Computed tomography. Abdomen.
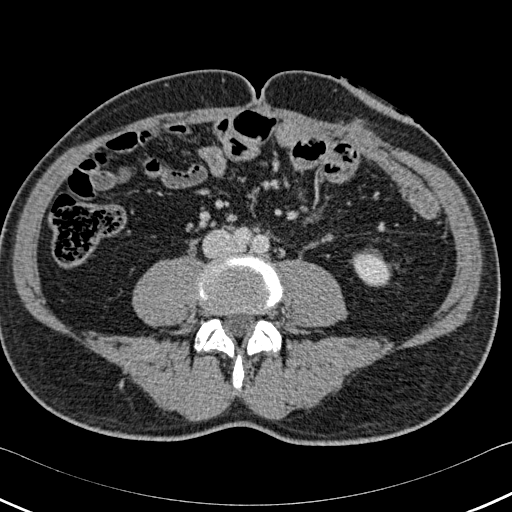 bone:
  - {"x1": 194, "y1": 319, "x2": 233, "y2": 357}
  - {"x1": 233, "y1": 355, "x2": 243, "y2": 388}
  - {"x1": 247, "y1": 320, "x2": 281, "y2": 354}
  - {"x1": 198, "y1": 256, "x2": 282, "y2": 312}
kidney:
  - {"x1": 355, "y1": 255, "x2": 388, "y2": 284}